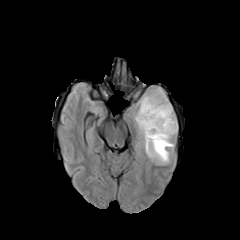
FLAIR MR.
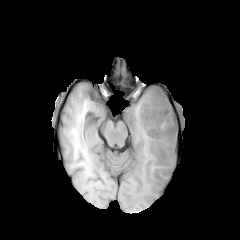
T1-weighted MR.
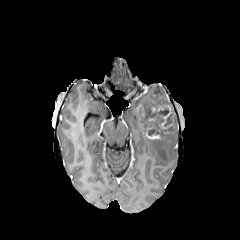
Post-contrast T1-weighted MR image.
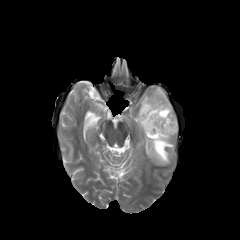
T2-weighted MRI.
240x240 px
non-enhancing_tumor_core:
  - 139, 85, 177, 139
edema:
  - 130, 85, 177, 165